FLAIR MRI.
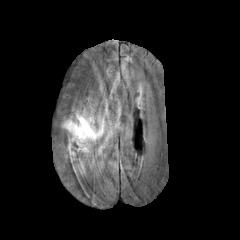
T1-weighted MR.
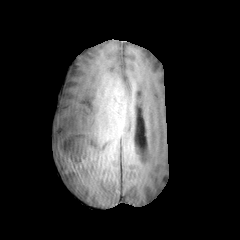
Post-contrast T1-weighted magnetic resonance.
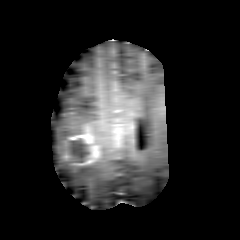
T2-weighted MR.
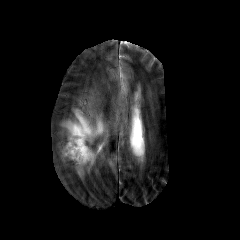
Image size 240x240
The enhancing tumor lies within bbox=[70, 132, 99, 163]. The non-enhancing tumor core appears at bbox=[66, 138, 92, 165]. The edema lies within bbox=[62, 105, 104, 139].